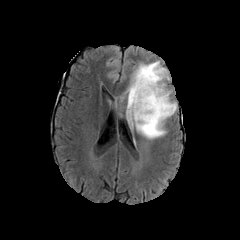
FLAIR magnetic resonance.
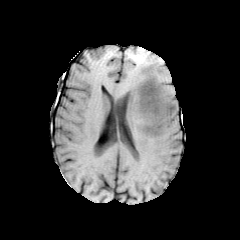
T1-weighted magnetic resonance.
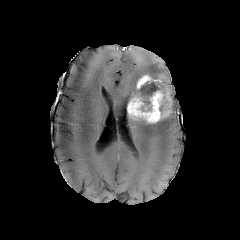
Post-contrast T1-weighted magnetic resonance.
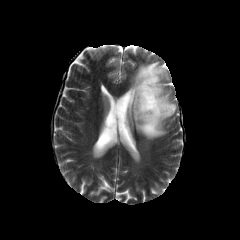
T2-weighted MRI.
Head, 240x240
{"non-enhancing_tumor_core": ["138, 82, 159, 110", "159, 99, 169, 115"], "edema": ["118, 60, 172, 102", "126, 99, 177, 139"], "enhancing_tumor": ["127, 90, 172, 122", "136, 75, 160, 88"]}